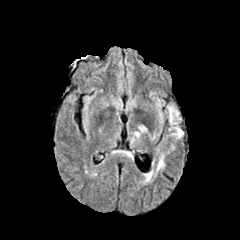
FLAIR MR image.
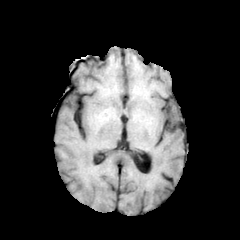
T1-weighted MRI.
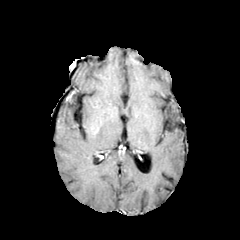
Post-contrast T1-weighted MR image.
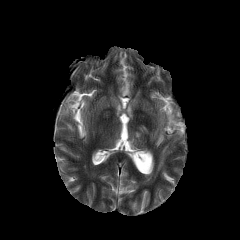
T2-weighted MRI.
edema: 164 104 183 138, 157 156 163 168